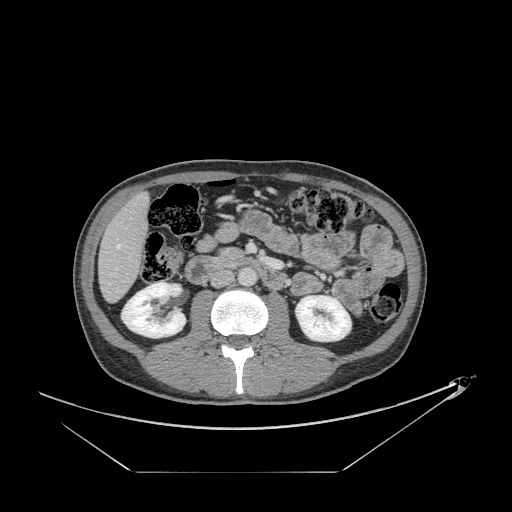 CT image

The pancreas is located at <box>218,248,240,260</box>.